Abdomen, CT slice
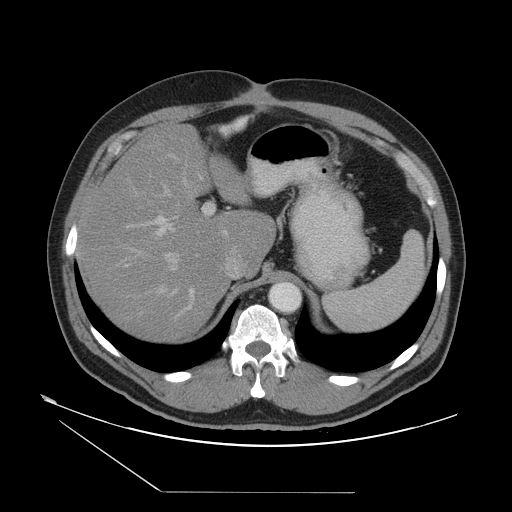 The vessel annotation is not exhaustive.
<segmentation>
  <hepatic_vessel>l=223, t=231, r=226, b=236; l=165, t=253, r=177, b=269; l=182, t=179, r=188, b=186; l=174, t=217, r=177, b=218; l=167, t=290, r=176, b=297; l=126, t=211, r=173, b=235; l=170, t=155, r=174, b=158; l=174, t=289, r=193, b=318; l=156, t=286, r=165, b=293; l=159, t=186, r=170, b=196; l=128, t=249, r=142, b=256; l=124, t=265, r=128, b=267</hepatic_vessel>
</segmentation>